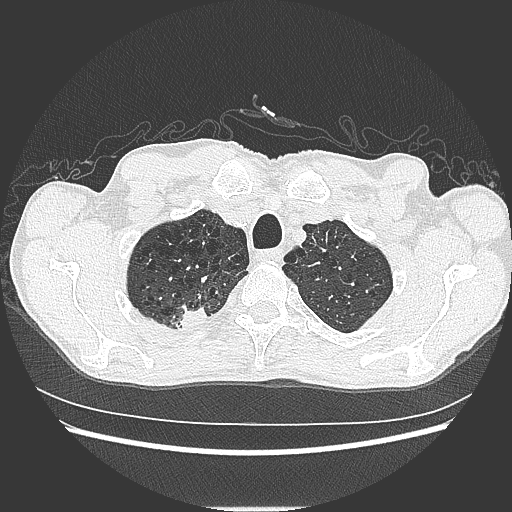

Chest; Image size 512x512; CT scan slice

Segmented structures:
* lung tumor: [169,303,207,328]